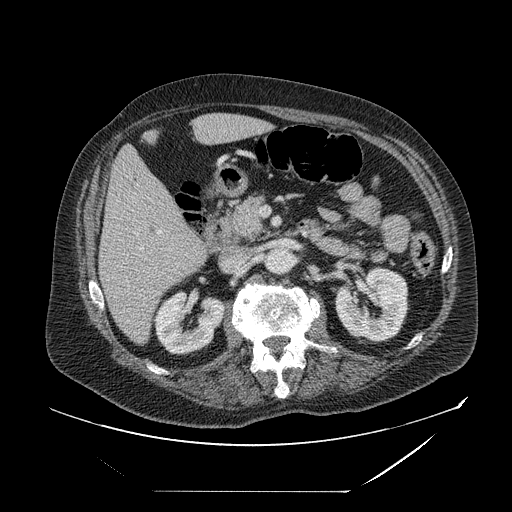

Abdomen. CT slice.

The pancreas appears at 222,195,264,237. The pancreatic tumor is bounded by 233,218,260,235.